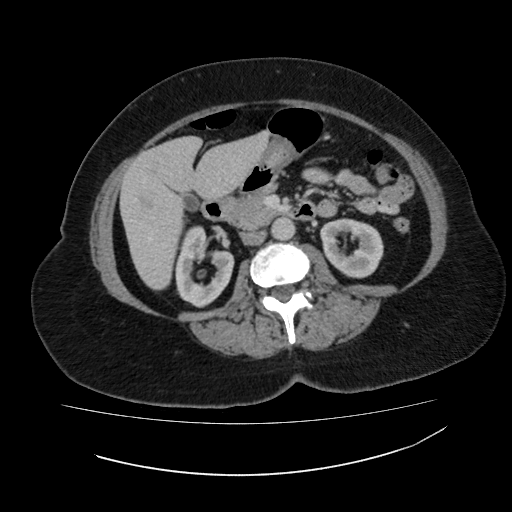 512x512 px; CT scan slice
The liver is bounded by 120,131,268,288. The focal liver lesion is at 139,194,154,211. 2 kidney regions are located at 321,219,382,277; 174,226,233,305.